FLAIR MR.
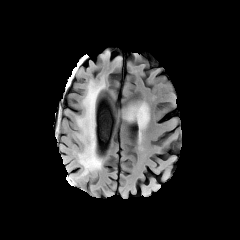
T1-weighted MR image.
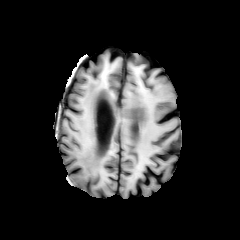
Post-contrast T1-weighted MR.
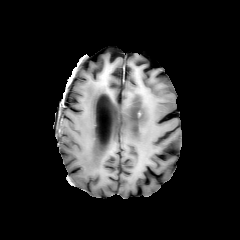
T2-weighted MR image.
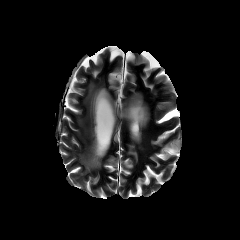
{
  "edema": [
    {"x1": 75, "y1": 82, "x2": 104, "y2": 176}
  ]
}